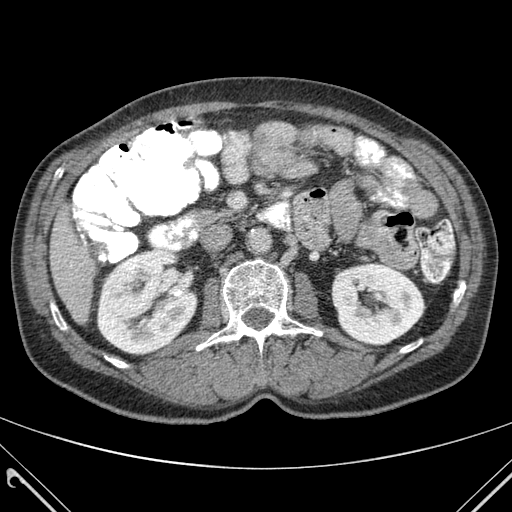
Image size 512x512; CT
Liver: bounding box <box>50,208,95,319</box>.
Kidney: bounding box <box>333,264,423,343</box>, <box>98,249,195,353</box>.
Bone: bounding box <box>400,342,421,352</box>, <box>196,260,321,351</box>, <box>105,356,126,367</box>, <box>454,282,465,301</box>, <box>51,303,65,329</box>.